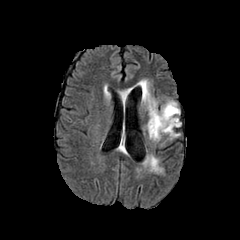
FLAIR magnetic resonance.
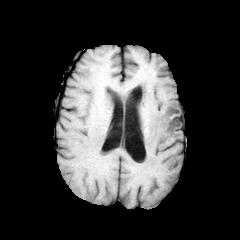
T1-weighted MR image of the same slice.
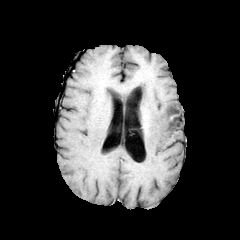
Post-contrast T1-weighted MR of the same slice.
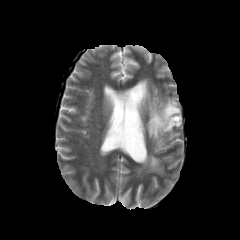
Same slice, T2-weighted MR.
240x240, Brain
edema:
  - [138,79,181,141]
  - [120,88,131,108]
  - [144,154,162,172]
non-enhancing_tumor_core:
  - [170,116,178,122]
  - [166,106,177,115]